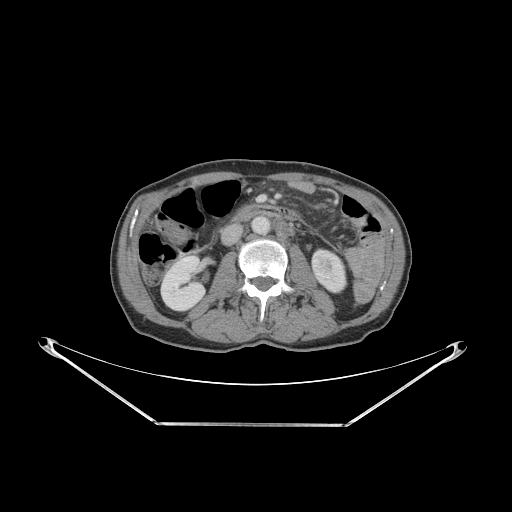

CT image | 512x512 px
<segmentation>
  <bone>bbox(239, 240, 291, 319)</bone>
  <kidney>bbox(312, 250, 345, 291); bbox(161, 256, 204, 310)</kidney>
</segmentation>